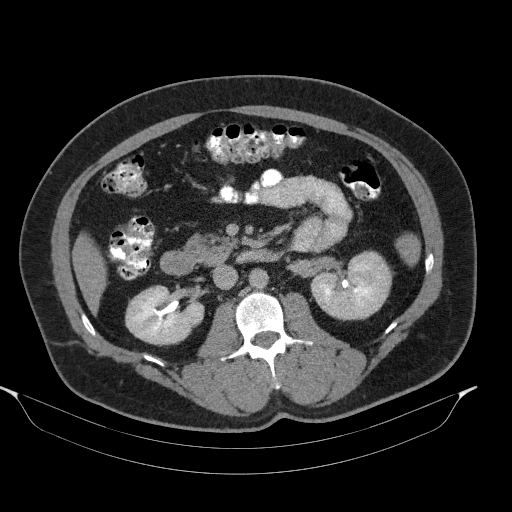 Abdomen, 512x512 px, CT scan slice
pancreas: [185,232,237,267]